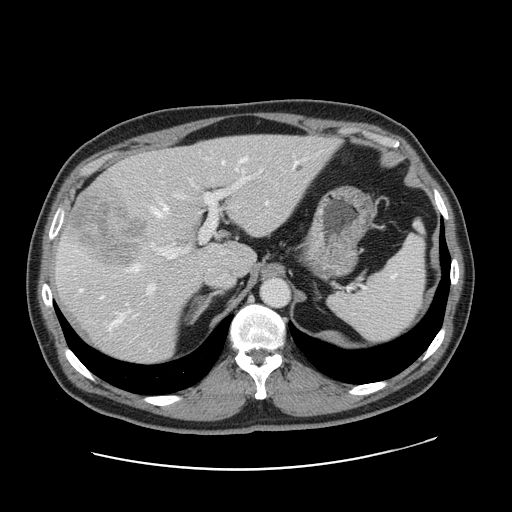

Liver. CT image. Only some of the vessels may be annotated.
<segmentation partial="true">
  <liver_tumor>left=70, top=192, right=148, bottom=269</liver_tumor>
  <hepatic_vessel shown="15" total="17">left=258, top=169, right=261, bottom=173; left=174, top=193, right=184, bottom=197; left=294, top=157, right=307, bottom=166; left=152, top=201, right=168, bottom=215; left=146, top=284, right=154, bottom=293; left=151, top=244, right=182, bottom=257; left=240, top=157, right=246, bottom=161; left=221, top=160, right=223, bottom=163; left=196, top=186, right=199, bottom=187; left=134, top=314, right=136, bottom=316; left=200, top=189, right=228, bottom=242; left=228, top=205, right=232, bottom=207; left=235, top=167, right=251, bottom=186; left=191, top=181, right=193, bottom=184; left=129, top=264, right=141, bottom=271</hepatic_vessel>
</segmentation>